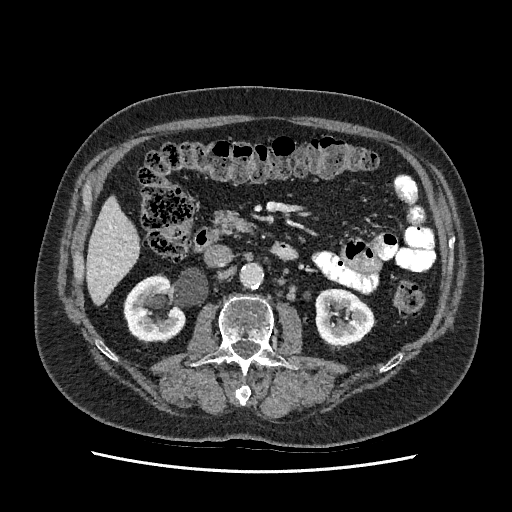
CT slice
Segmented structures:
* liver: x1=87, y1=197, x2=139, y2=303
* kidney: x1=316, y1=289, x2=373, y2=344; x1=125, y1=276, x2=184, y2=340